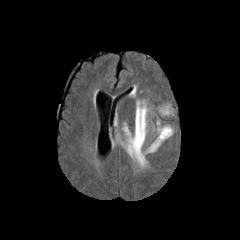
FLAIR magnetic resonance.
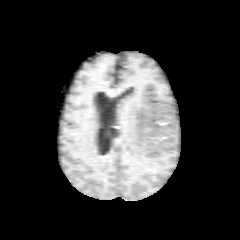
T1-weighted MR image.
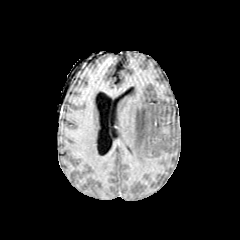
Same slice, post-contrast T1-weighted MR.
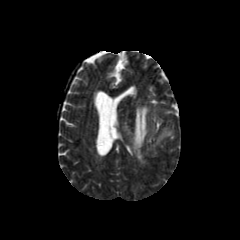
T2-weighted MRI.
Brain
Edema at rect(145, 126, 172, 152); rect(126, 101, 147, 165); rect(160, 105, 171, 114).